Head
FLAIR MR image.
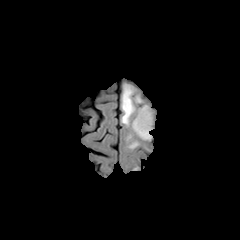
T1-weighted MR.
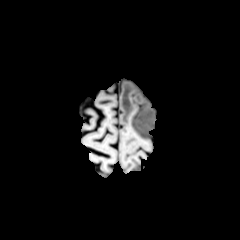
Post-contrast T1-weighted MR.
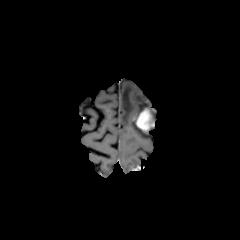
T2-weighted MR image.
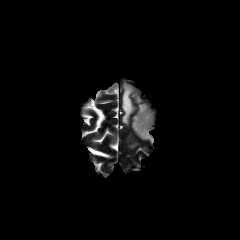
{"enhancing_tumor": ["[132,108,154,133]"], "edema": ["[134,94,142,103]", "[121,83,135,125]", "[132,121,151,139]"]}